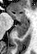 Hippocampus | MR
The anterior hippocampus is located at box=[8, 10, 26, 19]. The posterior hippocampus is bounded by box=[15, 20, 27, 37].